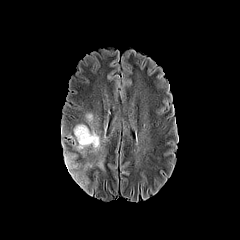
FLAIR MR.
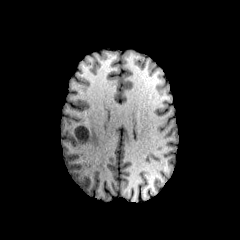
Same slice, T1-weighted MR.
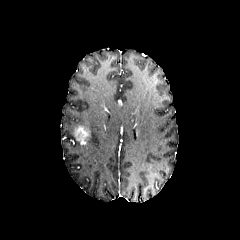
Post-contrast T1-weighted magnetic resonance of the same slice.
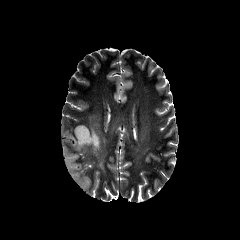
T2-weighted magnetic resonance.
240x240 px | Head
enhancing tumor: {"x1": 74, "y1": 127, "x2": 90, "y2": 148} | edema: {"x1": 63, "y1": 152, "x2": 91, "y2": 189}, {"x1": 67, "y1": 126, "x2": 106, "y2": 157}